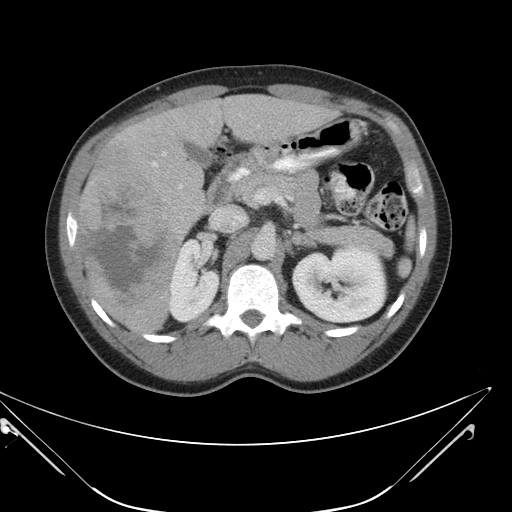
Computed tomography

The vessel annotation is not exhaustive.
{
  "hepatic_vessel": [
    "(179, 185, 182, 188)",
    "(211, 208, 243, 230)",
    "(163, 152, 165, 155)",
    "(152, 162, 156, 165)",
    "(257, 125, 259, 128)"
  ],
  "liver_tumor": [
    "(78, 143, 180, 333)"
  ]
}